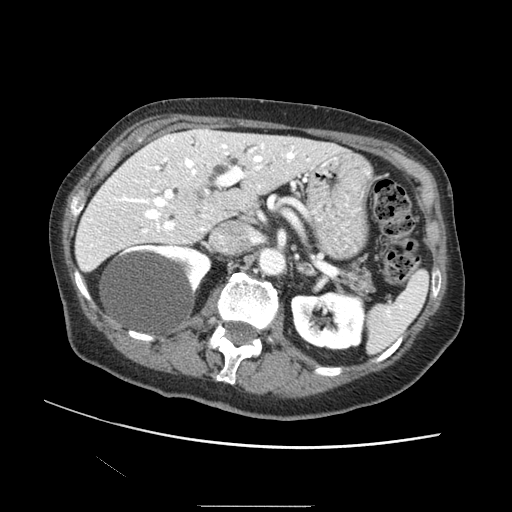
CT scan slice

Pancreas: bbox(343, 261, 374, 295).